Abdomen. Slice 14 of 33. Field of view 432 mm wide, 7.50 mm slice spacing. CT.
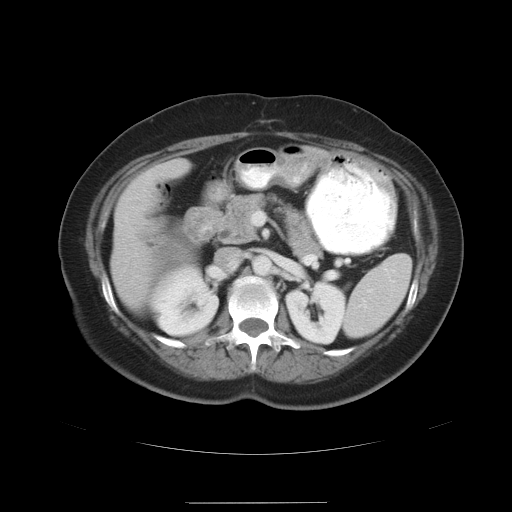
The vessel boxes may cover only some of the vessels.
hepatic vessel: region(270, 254, 276, 258); region(255, 224, 259, 224); region(252, 221, 253, 223)